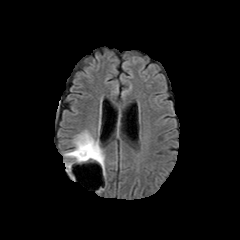
FLAIR MR image.
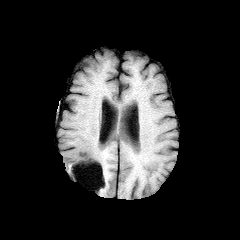
Same slice, T1-weighted magnetic resonance.
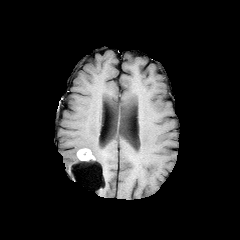
Post-contrast T1-weighted MRI.
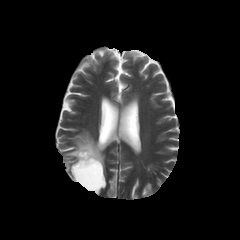
T2-weighted MR.
<segmentation>
  <enhancing_tumor>(x1=77, y1=148, x2=95, y2=160)</enhancing_tumor>
  <non-enhancing_tumor_core>(x1=74, y1=149, x2=103, y2=179)</non-enhancing_tumor_core>
  <edema>(x1=64, y1=130, x2=105, y2=178)</edema>
</segmentation>